Computed tomography; Abdomen 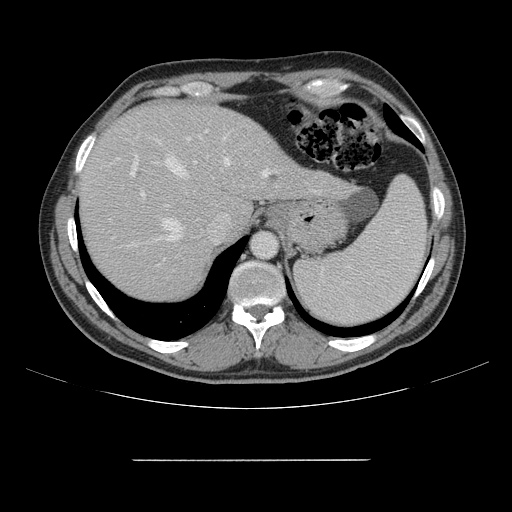

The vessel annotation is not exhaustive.
14 hepatic vessel regions are bounded by {"x1": 224, "y1": 134, "x2": 227, "y2": 138}, {"x1": 162, "y1": 219, "x2": 180, "y2": 231}, {"x1": 276, "y1": 185, "x2": 277, "y2": 186}, {"x1": 188, "y1": 138, "x2": 190, "y2": 139}, {"x1": 263, "y1": 170, "x2": 269, "y2": 175}, {"x1": 199, "y1": 135, "x2": 200, "y2": 137}, {"x1": 131, "y1": 154, "x2": 137, "y2": 176}, {"x1": 140, "y1": 190, "x2": 144, "y2": 195}, {"x1": 167, "y1": 235, "x2": 179, "y2": 240}, {"x1": 194, "y1": 161, "x2": 196, "y2": 162}, {"x1": 313, "y1": 191, "x2": 317, "y2": 191}, {"x1": 225, "y1": 157, "x2": 229, "y2": 164}, {"x1": 157, "y1": 263, "x2": 160, "y2": 265}, {"x1": 128, "y1": 244, "x2": 137, "y2": 245}.